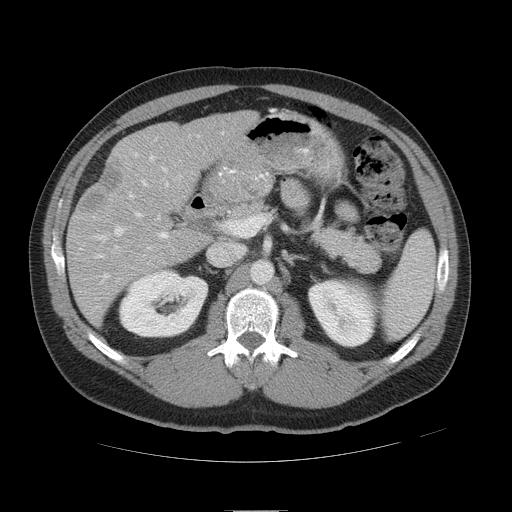 CT image
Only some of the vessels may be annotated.
<segmentation>
  <liver_tumor>[x1=82, y1=167, x2=119, y2=210]</liver_tumor>
  <hepatic_vessel>[x1=136, y1=213, x2=141, y2=215], [x1=114, y1=227, x2=124, y2=235], [x1=130, y1=194, x2=133, y2=196], [x1=102, y1=274, x2=109, y2=281], [x1=97, y1=235, x2=106, y2=240], [x1=166, y1=183, x2=168, y2=186], [x1=135, y1=153, x2=137, y2=156], [x1=115, y1=246, x2=117, y2=248], [x1=142, y1=180, x2=146, y2=185], [x1=150, y1=156, x2=154, y2=160], [x1=160, y1=232, x2=167, y2=237], [x1=158, y1=217, x2=159, y2=218]</hepatic_vessel>
</segmentation>